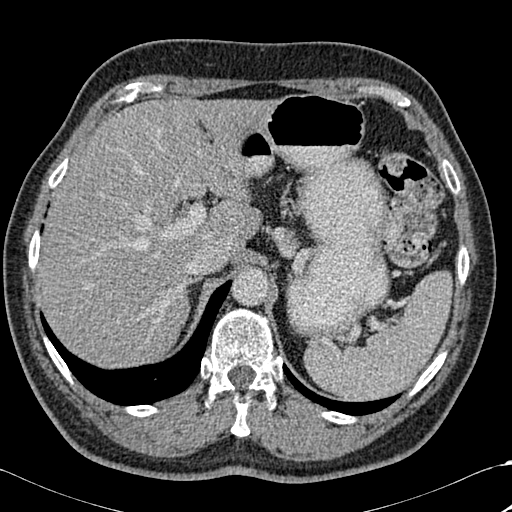 CT
Bone at (126,405,156,416), (45,339,71,381), (458,247,468,282), (410,352,445,394), (29,232,39,268), (322,412,354,423), (445,165,459,192), (49,161,67,186), (119,84,139,100), (201,310,282,436).
Liver at (39,99,273,368), (202,201,260,245).
Lung at (283,364,400,415), (41,280,231,405).